Slice 35/77, CT image, Abdomen, 512x512 px
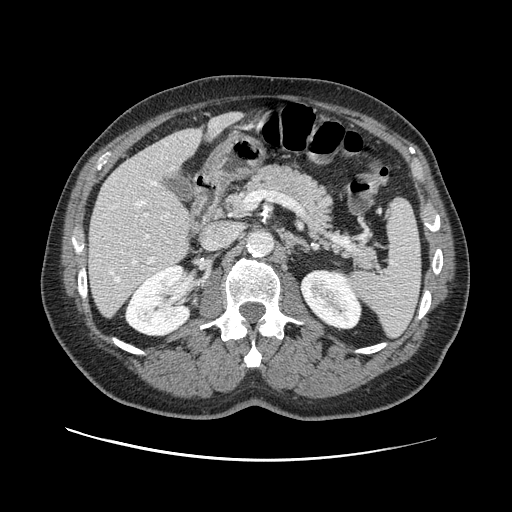

The pancreas is located at l=222, t=164, r=379, b=271.